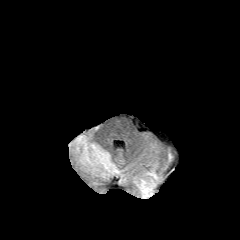
FLAIR MRI.
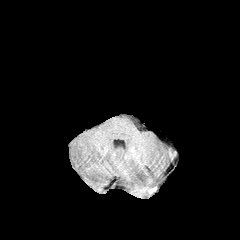
Same slice, T1-weighted magnetic resonance.
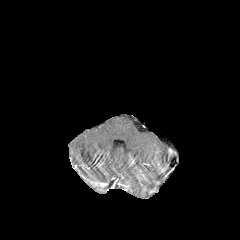
Same slice, post-contrast T1-weighted magnetic resonance.
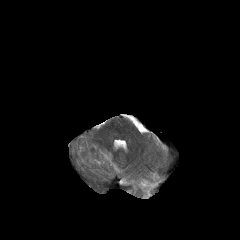
T2-weighted magnetic resonance.
Segmented structures:
• edema: box=[140, 174, 153, 196]